CT slice.

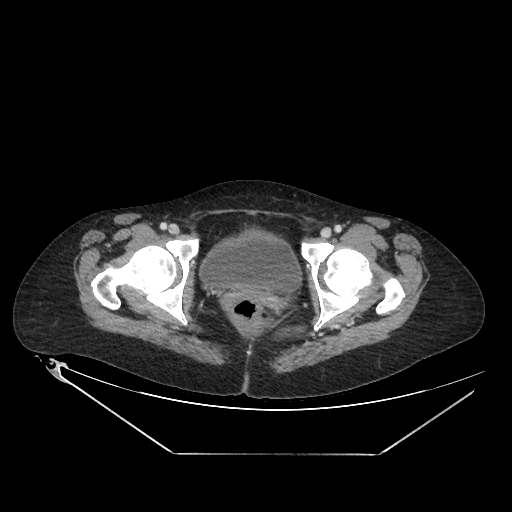

Urinary bladder = 199, 229, 301, 295.